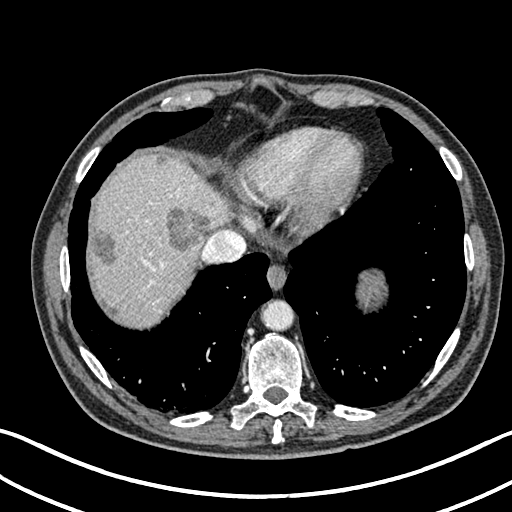

Computed tomography.

The liver is at x1=91 y1=155 x2=231 y2=323. 2 focal liver lesion regions are located at x1=166 y1=209 x2=207 y2=250, x1=92 y1=230 x2=114 y2=265.